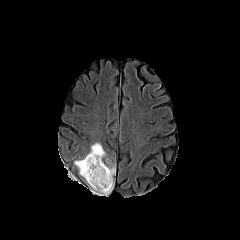
FLAIR MR image.
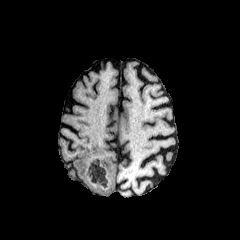
Same slice, T1-weighted MRI.
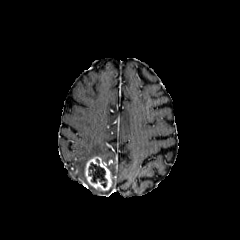
Post-contrast T1-weighted MR image.
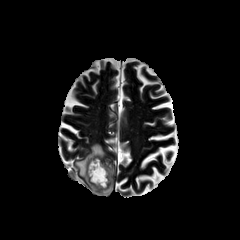
Same slice, T2-weighted MRI.
The enhancing tumor appears at 84:156:112:190. 2 edema regions appear at 75:143:105:178, 98:181:113:195. The non-enhancing tumor core lies within 88:162:107:187.